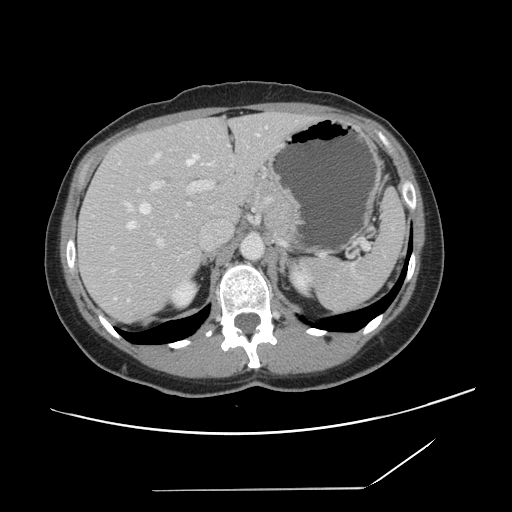

CT; Liver
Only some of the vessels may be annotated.
12 hepatic vessel regions are bounded by (x1=208, y1=162, x2=213, y2=164), (x1=157, y1=238, x2=162, y2=245), (x1=150, y1=153, x2=159, y2=163), (x1=125, y1=202, x2=131, y2=210), (x1=111, y1=247, x2=113, y2=249), (x1=128, y1=222, x2=134, y2=227), (x1=151, y1=181, x2=163, y2=188), (x1=140, y1=203, x2=149, y2=213), (x1=188, y1=203, x2=190, y2=204), (x1=256, y1=134, x2=259, y2=135), (x1=187, y1=154, x2=198, y2=164), (x1=187, y1=181, x2=211, y2=190).